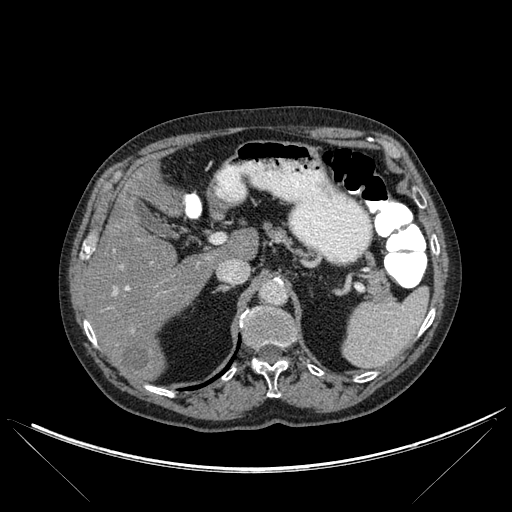 CT image; Liver

Segmented structures:
- lung: (x1=186, y1=384, x2=205, y2=389)
- bone: (x1=239, y1=306, x2=296, y2=347), (x1=145, y1=386, x2=173, y2=396), (x1=308, y1=364, x2=323, y2=375), (x1=222, y1=368, x2=235, y2=380), (x1=252, y1=359, x2=288, y2=397), (x1=431, y1=235, x2=439, y2=254), (x1=84, y1=321, x2=96, y2=344), (x1=419, y1=309, x2=434, y2=334), (x1=354, y1=372, x2=376, y2=382)
- focal liver lesion: (x1=122, y1=343, x2=147, y2=370)
- liver: (x1=213, y1=228, x2=257, y2=263), (x1=86, y1=164, x2=216, y2=380)